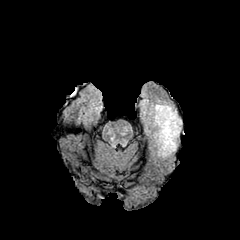
FLAIR MR image.
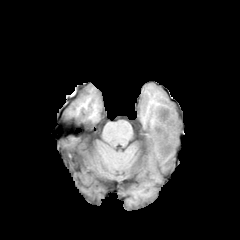
T1-weighted MR image.
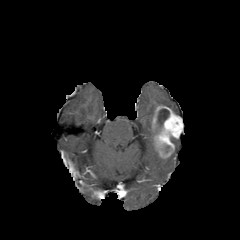
Post-contrast T1-weighted magnetic resonance of the same slice.
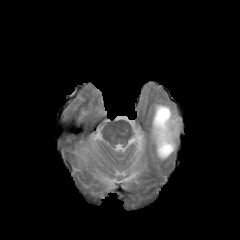
Same slice, T2-weighted MRI.
Brain.
{
  "non-enhancing_tumor_core": [
    "box=[158, 109, 168, 123]"
  ],
  "edema": [
    "box=[149, 101, 173, 121]"
  ],
  "enhancing_tumor": [
    "box=[151, 105, 183, 159]"
  ]
}